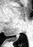

33x47 px. Medial temporal lobe. MRI slice.

The posterior hippocampus lies within <bbox>12, 37, 18, 41</bbox>.